Computed tomography; Abdomen; Slice 418/537
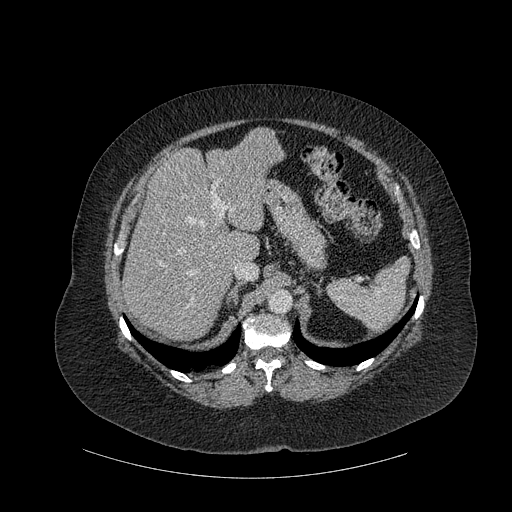

Segmented structures:
- bone: (415,296,423,318), (243,317,289,349), (357,358,373,370), (171,370,190,381), (305,361,324,369), (119,317,130,339), (222,363,235,373), (114,244,122,254), (410,230,419,248), (256,359,281,391)
- liver: (122,127,284,341)
- lung: (126,321,240,372), (293,302,416,366)